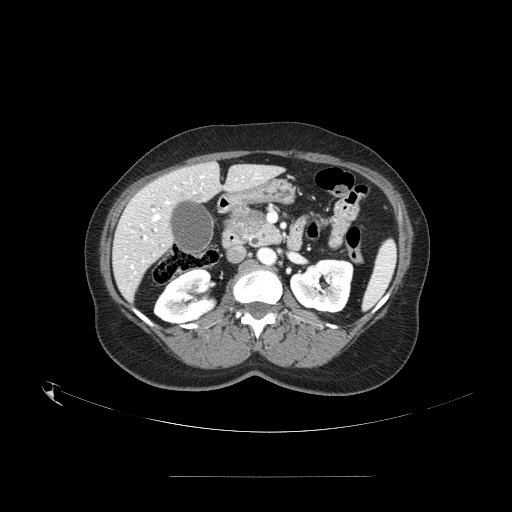

CT slice
Pancreas — 229,208,257,229; 237,220,280,244.
Pancreatic tumor — 233,210,265,236.